Slice 78 of 155. Field of view 240 mm wide, 1.00 mm slice spacing. 240x240. Brain.
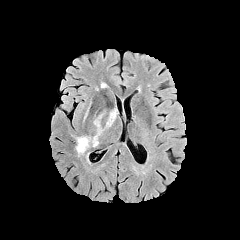
FLAIR magnetic resonance.
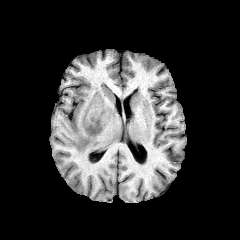
T1-weighted MRI.
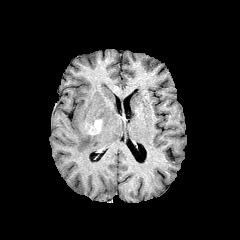
Same slice, post-contrast T1-weighted magnetic resonance.
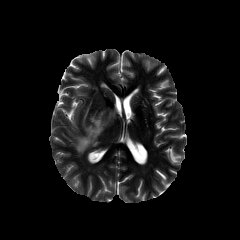
T2-weighted MR image.
edema:
  - 75, 107, 118, 156
enhancing_tumor:
  - 85, 119, 102, 135